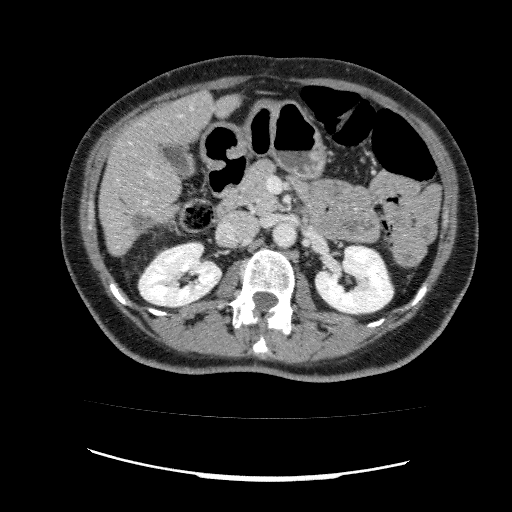 Image size 512x512 | CT scan slice
<segmentation>
  <liver>box(98, 90, 243, 255)</liver>
  <liver_lesion>box(131, 212, 150, 231)</liver_lesion>
  <kidney>box(139, 243, 220, 306); box(316, 246, 392, 313)</kidney>
</segmentation>